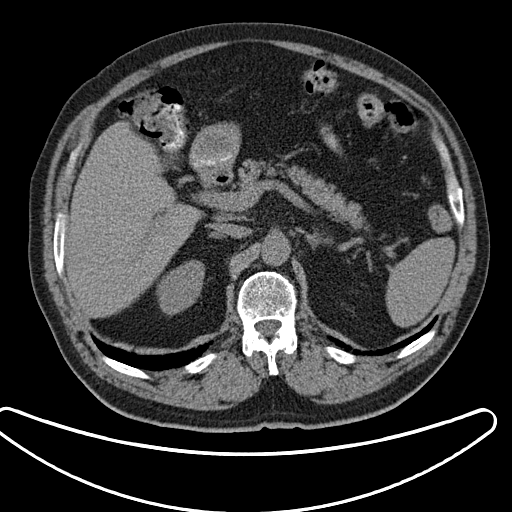
CT scan slice, Abdomen, 512x512 px
Spleen = left=387, top=239, right=455, bottom=326.